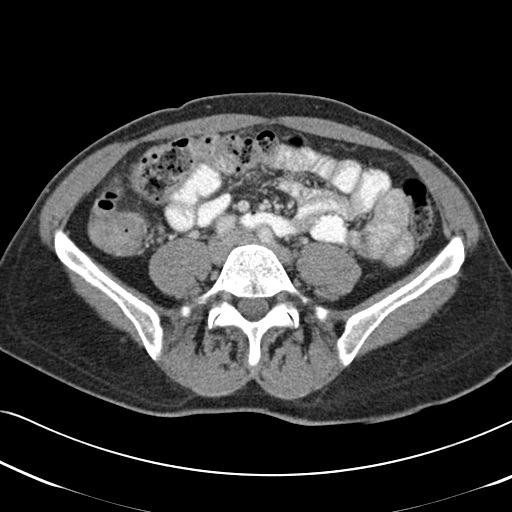
Computed tomography

colon tumor: rect(88, 212, 144, 254)